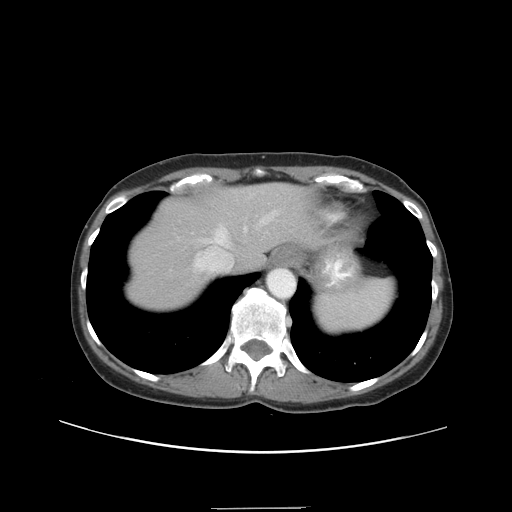 CT scan slice, 512x512 px, Abdomen

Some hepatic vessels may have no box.
{"hepatic_vessel": ["<box>226,244,229,246</box>", "<box>202,227,227,244</box>", "<box>260,211,276,223</box>", "<box>244,227,246,231</box>", "<box>195,262,197,266</box>"]}